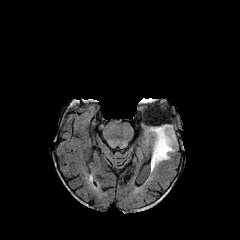
FLAIR magnetic resonance.
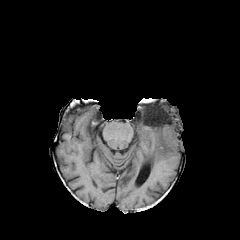
T1-weighted MRI.
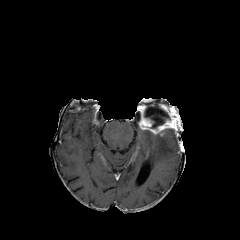
Post-contrast T1-weighted MRI of the same slice.
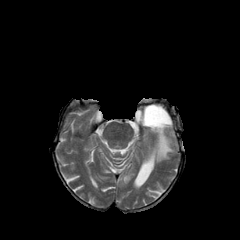
Same slice, T2-weighted magnetic resonance.
240x240.
The edema lies within bbox=[145, 130, 177, 172]. The non-enhancing tumor core is located at bbox=[138, 102, 180, 135]. The enhancing tumor is located at bbox=[141, 120, 173, 135].